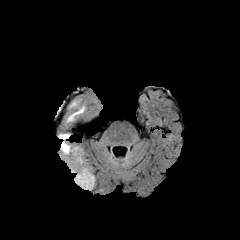
FLAIR MR image.
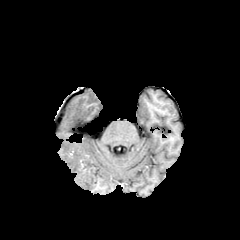
T1-weighted MR image.
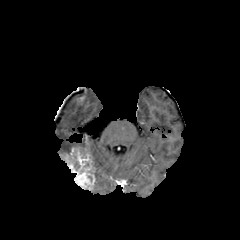
Same slice, post-contrast T1-weighted MRI.
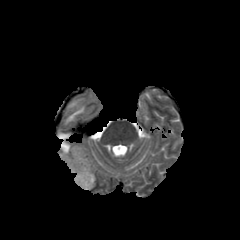
T2-weighted MRI.
Image size 240x240
enhancing_tumor:
  - [62,153,95,189]
edema:
  - [65,101,86,123]
  - [61,141,69,155]
  - [58,134,69,139]